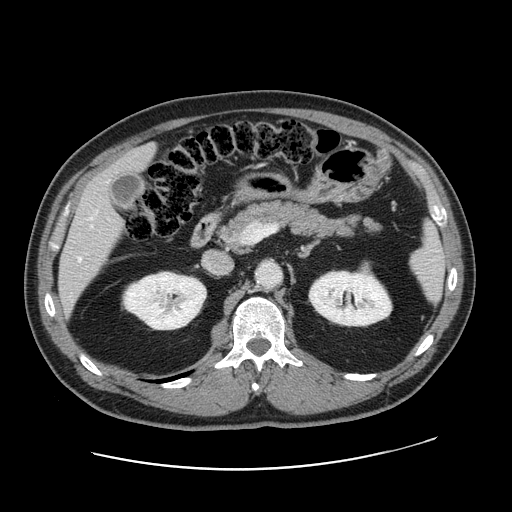
CT; 512x512

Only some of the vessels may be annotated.
6 hepatic vessel regions are bounded by [147, 144, 154, 148], [87, 209, 96, 221], [117, 216, 122, 223], [90, 224, 92, 226], [78, 257, 81, 260], [107, 180, 108, 181].